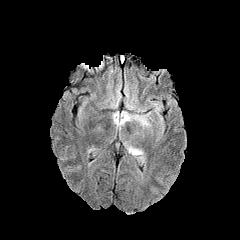
FLAIR MRI.
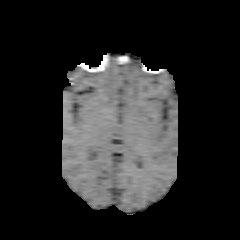
Same slice, T1-weighted magnetic resonance.
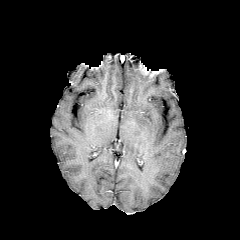
Post-contrast T1-weighted MR of the same slice.
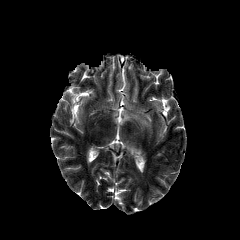
T2-weighted MRI.
Head
3 edema regions appear at box=[104, 81, 121, 108]; box=[111, 73, 163, 133]; box=[123, 141, 146, 163].